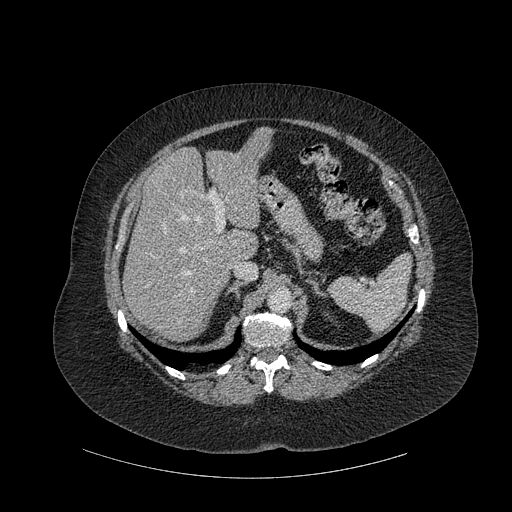
512x512 px; Computed tomography

9 bone regions appear at 217, 365, 230, 374; 118, 310, 126, 331; 312, 361, 331, 369; 243, 313, 290, 346; 361, 354, 377, 367; 251, 355, 288, 391; 166, 366, 184, 379; 417, 289, 424, 311; 409, 226, 418, 243. The liver is located at 123, 127, 272, 342. 2 lung regions appear at 130, 328, 240, 370; 294, 310, 412, 364.